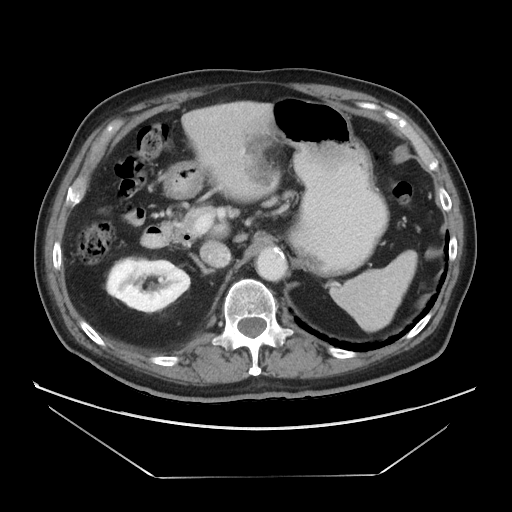

Image size 512x512; CT image; Abdomen
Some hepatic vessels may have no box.
<segmentation>
  <liver_tumor>rect(236, 130, 273, 184)</liver_tumor>
</segmentation>